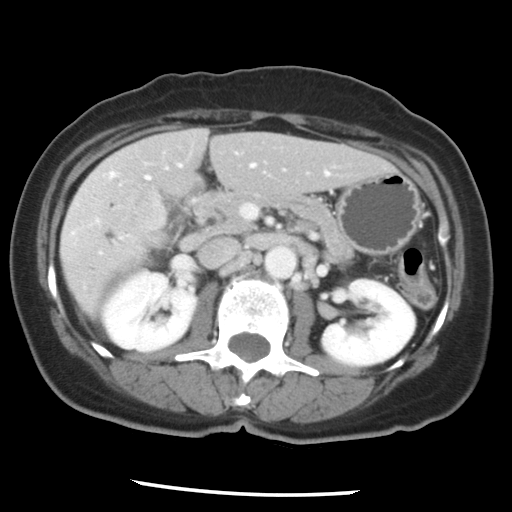
CT slice
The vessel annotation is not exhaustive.
The liver tumor lies within [130,188,162,229]. 5 hepatic vessel regions appear at [240,203,257,218], [146,176,148,177], [109,171,114,177], [251,164,254,166], [326,171,327,173].